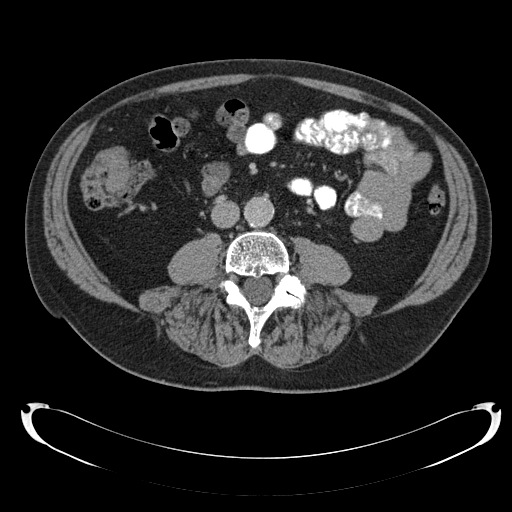
CT image
colon_tumor:
  - l=97, t=148, r=129, b=193